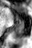 MR image

2 anterior hippocampus regions are bounded by box(19, 19, 23, 21); box(15, 15, 18, 21). The posterior hippocampus is bounded by box(13, 22, 23, 38).